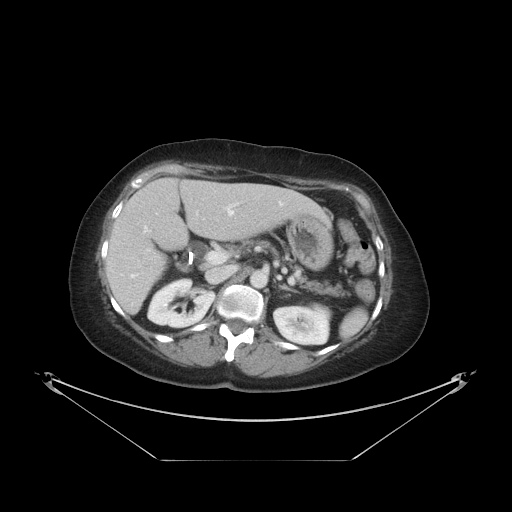

512x512 px | Computed tomography | Liver
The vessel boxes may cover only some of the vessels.
7 hepatic vessel regions are located at 185 234 187 237, 280 202 281 205, 145 227 147 231, 228 207 233 214, 132 275 134 276, 207 247 227 264, 232 204 235 205.